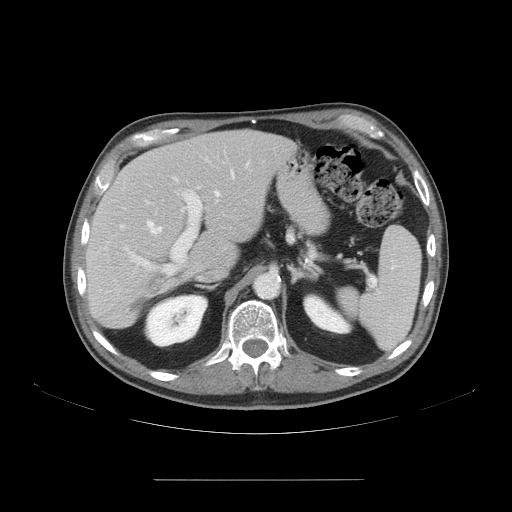 CT slice
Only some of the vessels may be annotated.
Annotated regions:
* hepatic vessel: (x1=174, y1=178, x2=176, y2=180), (x1=107, y1=241, x2=109, y2=243), (x1=119, y1=224, x2=125, y2=229), (x1=214, y1=190, x2=220, y2=201), (x1=247, y1=162, x2=248, y2=164), (x1=163, y1=189, x2=201, y2=274), (x1=231, y1=169, x2=234, y2=179), (x1=204, y1=158, x2=210, y2=162), (x1=125, y1=247, x2=128, y2=251), (x1=130, y1=253, x2=151, y2=268), (x1=145, y1=200, x2=149, y2=203), (x1=146, y1=219, x2=162, y2=235)
* liver tumor: (x1=143, y1=275, x2=167, y2=293)